CT slice.
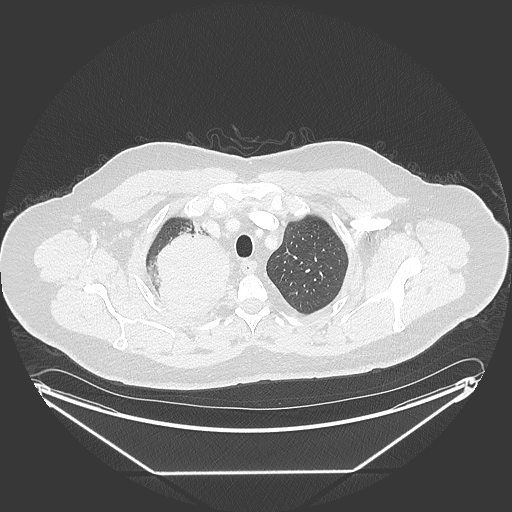
Lung tumor: bounding box bbox=[146, 219, 229, 314].